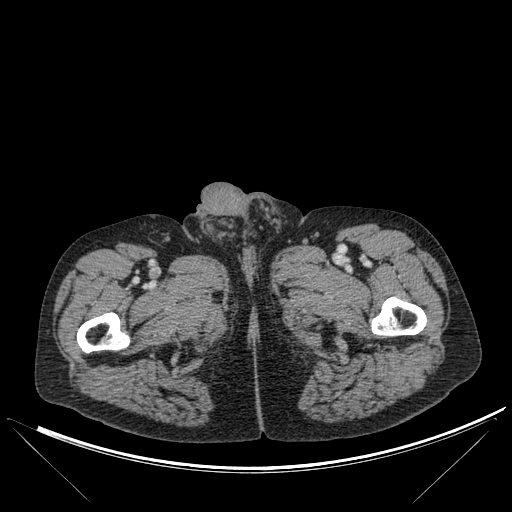
Computed tomography. Bone at <box>76,314,128,353</box>, <box>370,298,425,336</box>, <box>283,311,296,326</box>, <box>293,330,321,348</box>.